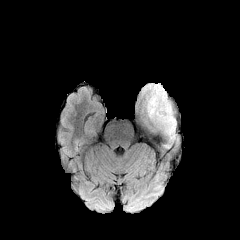
FLAIR MR.
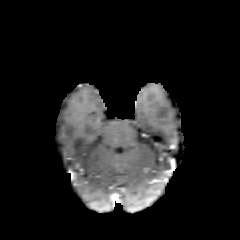
T1-weighted magnetic resonance.
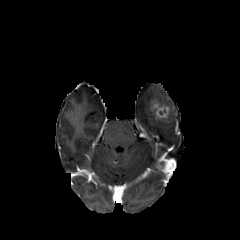
Post-contrast T1-weighted MRI.
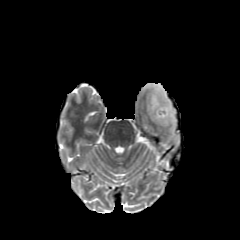
T2-weighted magnetic resonance.
Brain.
enhancing tumor: [x1=153, y1=103, x2=169, y2=118] | edema: [x1=146, y1=85, x2=176, y2=140]